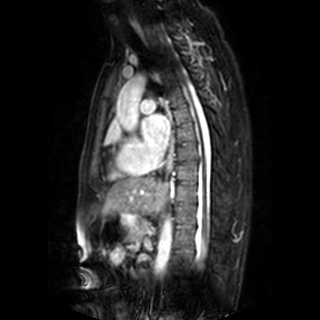 MRI slice. Image size 320x320. Heart. Segmented structures:
* left atrium: l=143, t=114, r=170, b=152